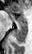

MRI; Hippocampus; Image size 32x54
posterior hippocampus: {"x1": 13, "y1": 24, "x2": 27, "y2": 44} | anterior hippocampus: {"x1": 10, "y1": 12, "x2": 16, "y2": 22}, {"x1": 18, "y1": 17, "x2": 25, "y2": 24}